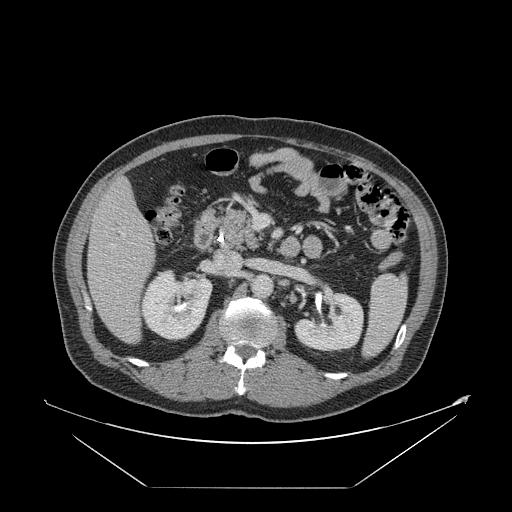

512x512. CT slice.
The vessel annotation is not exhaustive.
Segmented structures:
- hepatic vessel: box=[121, 233, 124, 235]; box=[111, 245, 114, 247]